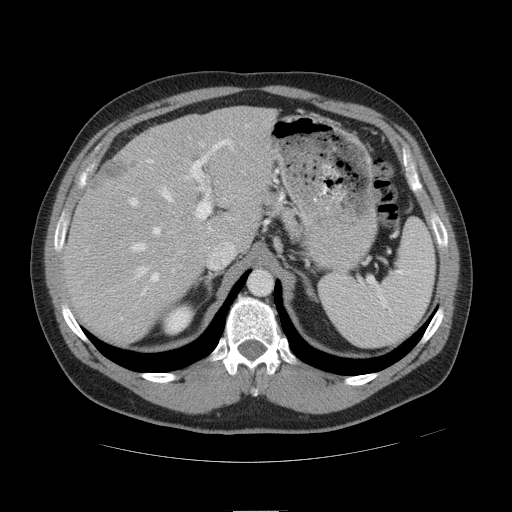
CT slice. 512x512.

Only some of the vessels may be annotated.
Hepatic vessel: {"x1": 196, "y1": 198, "x2": 210, "y2": 218}, {"x1": 136, "y1": 267, "x2": 146, "y2": 277}, {"x1": 208, "y1": 189, "x2": 210, "y2": 191}, {"x1": 200, "y1": 142, "x2": 203, "y2": 145}, {"x1": 130, "y1": 199, "x2": 137, "y2": 204}, {"x1": 147, "y1": 159, "x2": 152, "y2": 162}, {"x1": 212, "y1": 139, "x2": 232, "y2": 150}, {"x1": 191, "y1": 153, "x2": 209, "y2": 180}, {"x1": 162, "y1": 187, "x2": 172, "y2": 200}, {"x1": 151, "y1": 273, "x2": 158, "y2": 281}, {"x1": 200, "y1": 187, "x2": 203, "y2": 189}, {"x1": 153, "y1": 228, "x2": 159, "y2": 233}, {"x1": 133, "y1": 243, "x2": 144, "y2": 251}.
Liver tumor: {"x1": 101, "y1": 162, "x2": 128, "y2": 179}.